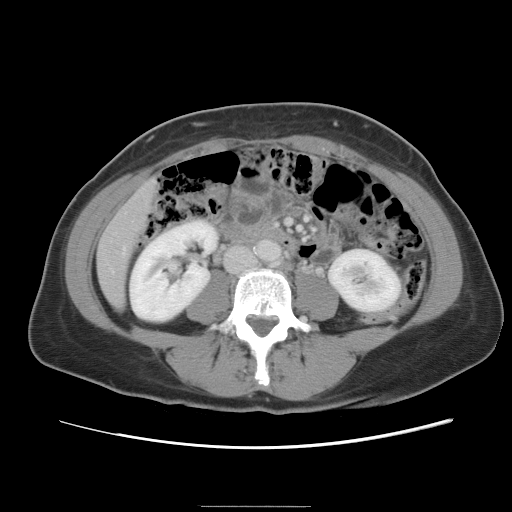
Abdomen; CT image
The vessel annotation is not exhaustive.
hepatic vessel: <bbox>123, 246, 125, 250</bbox>